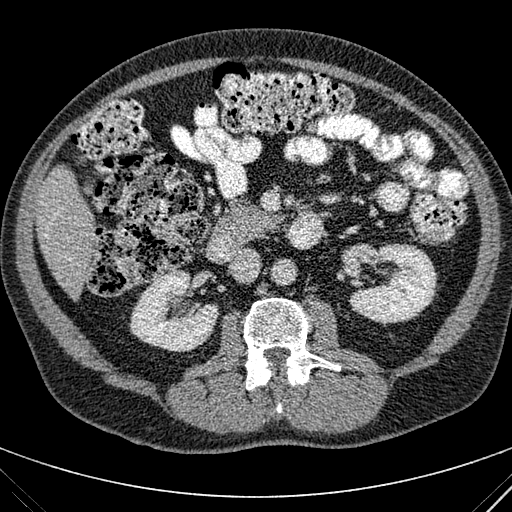
512x512 | CT scan slice

2 kidney regions appear at [344,244,435,323], [130,270,218,351]. The liver appears at [36,167,94,299].